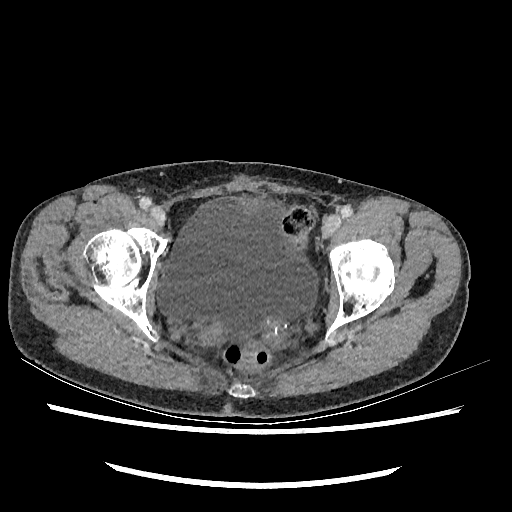 Image size 512x512; CT; Lower abdomen

Urinary bladder at box(156, 196, 317, 343).